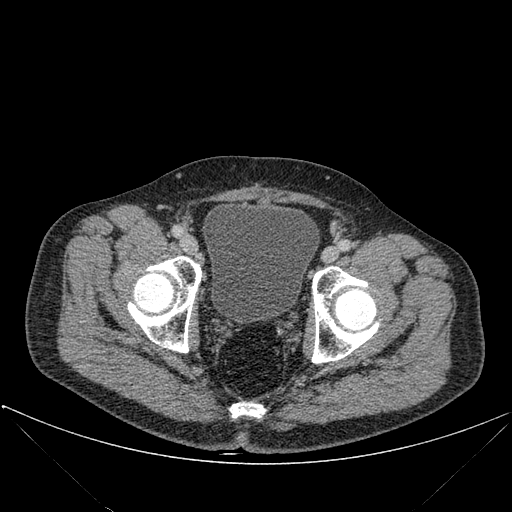
512x512 px; CT
Annotated regions:
• urinary bladder: 202 202 318 323
• bone: 229 403 264 417, 312 266 378 363, 128 256 201 352